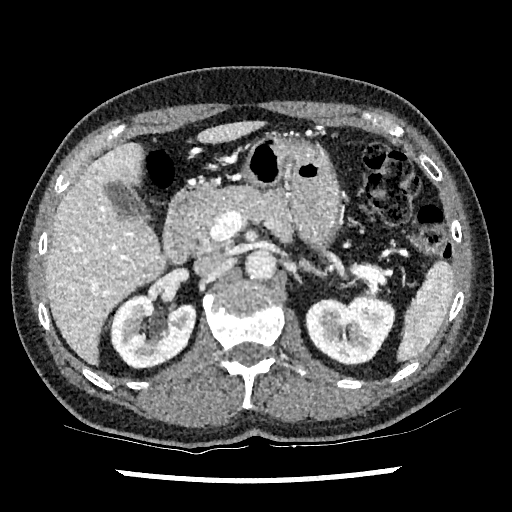
512x512 px. CT slice.

• liver: [198,121,264,143], [46,143,167,365]
• kidney: [307,298,393,362], [112,297,194,366]